Field of view 35 mm wide, 1.00 mm slice spacing. MR image.
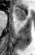

{"anterior_hippocampus": ["14,6,26,20"]}